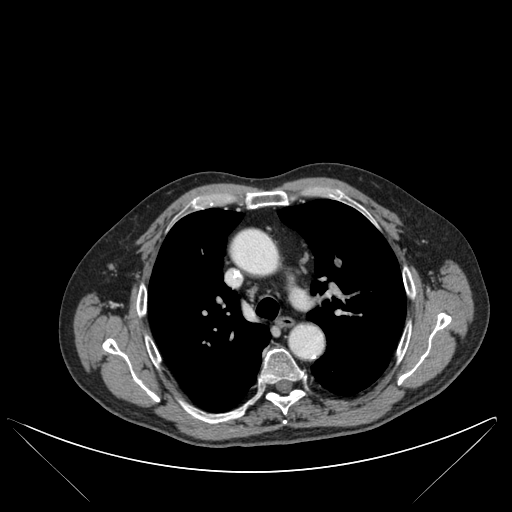 Image size 512x512 | CT slice
<segmentation>
  <bone>(397, 324, 411, 360), (246, 191, 287, 208), (266, 390, 304, 413), (136, 285, 146, 315), (145, 336, 160, 365), (398, 313, 451, 384), (403, 267, 414, 296), (102, 338, 159, 401), (259, 348, 305, 383), (180, 401, 250, 422)</bone>
  <lung>(148, 208, 270, 412), (278, 199, 405, 395), (256, 298, 278, 319)</lung>
</segmentation>